Slice 22/76; Computed tomography; 512x512 px; Field of view 421x421 mm

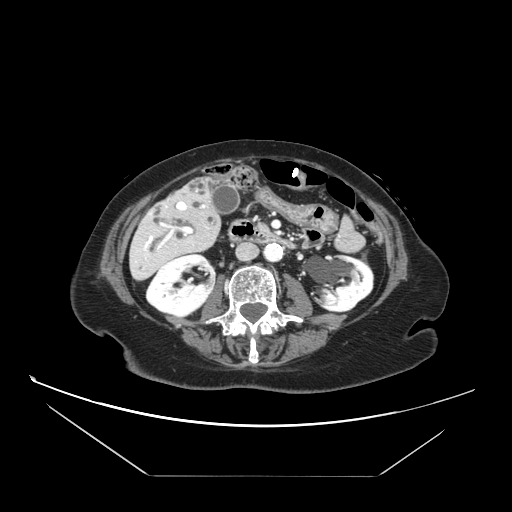

pancreas: (259, 224, 269, 232)